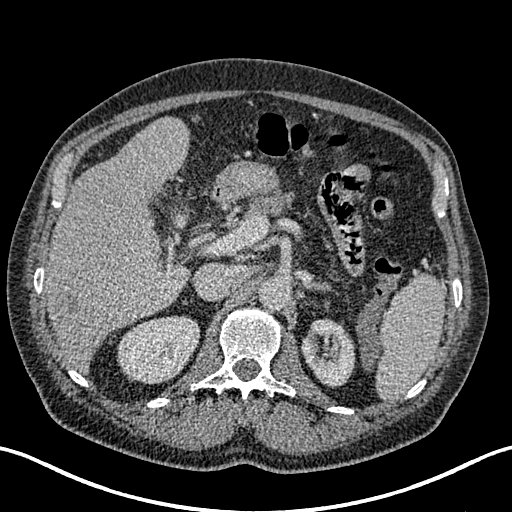 512x512 px. CT slice. Segmented structures:
* kidney: (left=302, top=320, right=353, bottom=385), (left=119, top=317, right=199, bottom=382)
* liver lesion: (left=58, top=291, right=81, bottom=323)
* liver: (left=46, top=118, right=190, bottom=372)